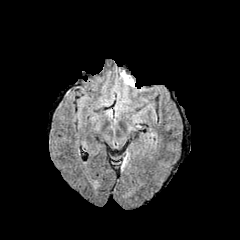
FLAIR MR image.
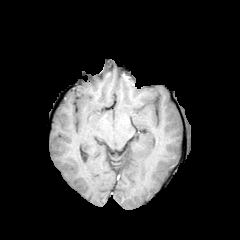
Same slice, T1-weighted magnetic resonance.
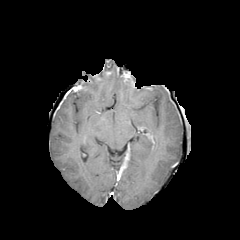
Post-contrast T1-weighted MR of the same slice.
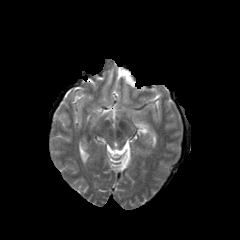
T2-weighted MR image of the same slice.
Head | 240x240
Edema = [x1=120, y1=76, x2=133, y2=86].